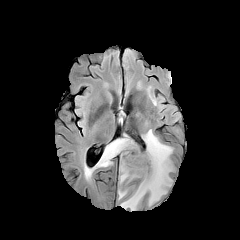
FLAIR MRI.
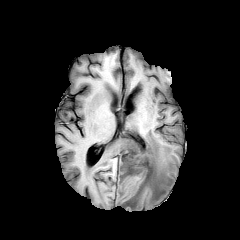
T1-weighted magnetic resonance of the same slice.
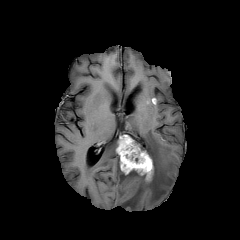
Post-contrast T1-weighted MRI.
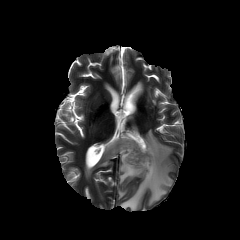
T2-weighted MR image of the same slice.
Image size 240x240.
<segmentation>
  <non-enhancing_tumor_core>124:144:159:196</non-enhancing_tumor_core>
  <edema>119:171:136:184, 118:189:127:199, 84:138:119:177, 120:129:173:210</edema>
  <enhancing_tumor>116:135:153:179</enhancing_tumor>
</segmentation>